Computed tomography
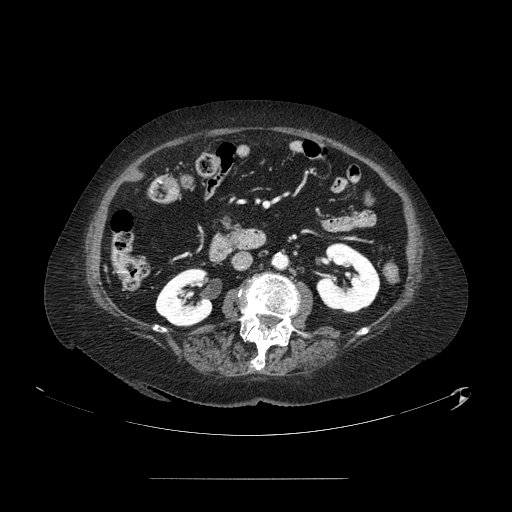

Pancreas: bounding box (223,215,230,227).